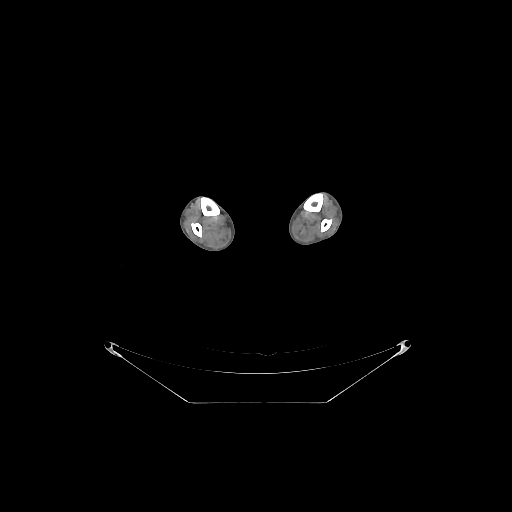 CT image.

4 bone regions are located at x1=304 y1=193 x2=323 y2=212, x1=191 y1=223 x2=201 y2=237, x1=321 y1=219 x2=331 y2=231, x1=200 y1=197 x2=219 y2=217.